FLAIR magnetic resonance.
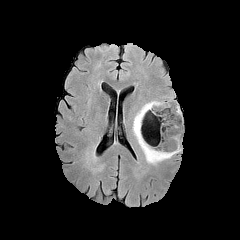
T1-weighted MR image.
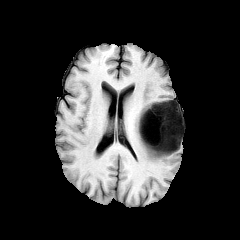
Post-contrast T1-weighted magnetic resonance.
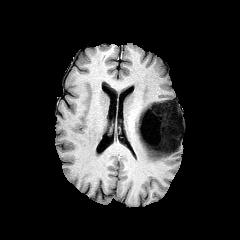
T2-weighted MR image.
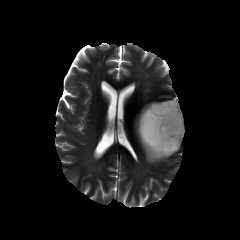
The non-enhancing tumor core is bounded by 148 102 181 153. 2 edema regions are located at 148 136 164 147, 132 99 181 164.